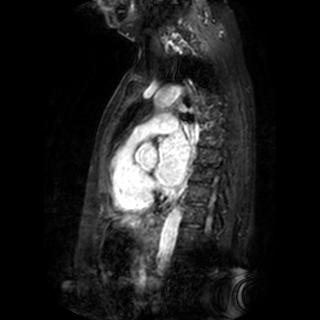

320x320 px | Cardiac | Magnetic resonance
Left atrium: 155:131:189:186.